FLAIR MRI.
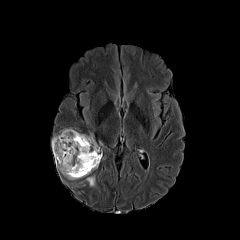
T1-weighted MRI.
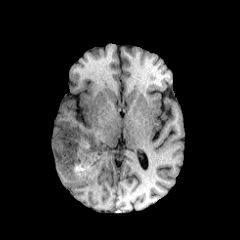
Post-contrast T1-weighted MRI.
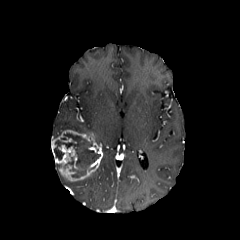
T2-weighted MRI.
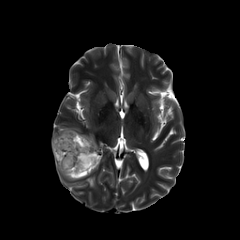
Brain
Edema: bounding box bbox=[85, 176, 95, 187].
Enhancing tumor: bounding box bbox=[51, 130, 102, 180].
Non-enhancing tumor core: bounding box bbox=[53, 132, 100, 177].